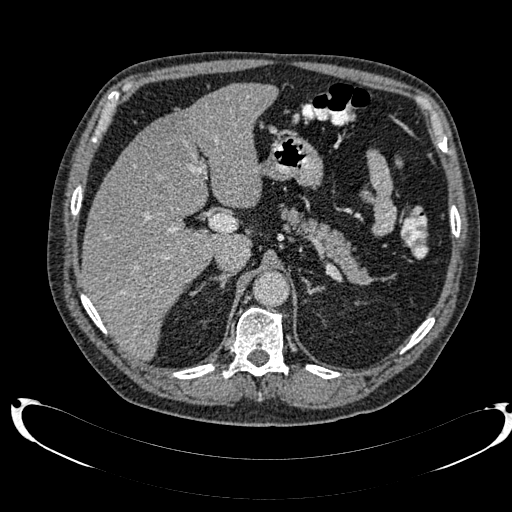

CT slice; 512x512
Segmented structures:
- liver: left=81, top=84, right=277, bottom=359
- focal liver lesion: left=137, top=116, right=190, bottom=173